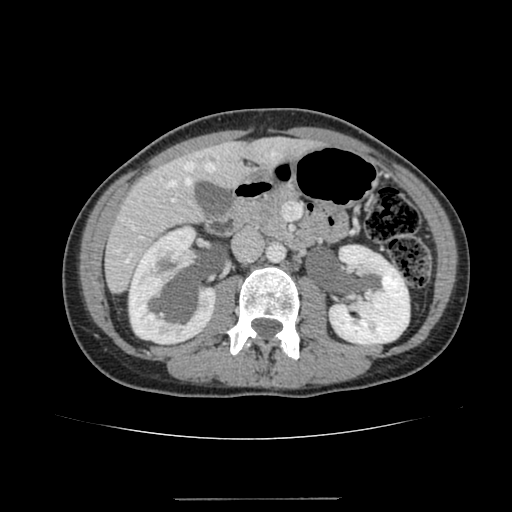

CT, 512x512
The liver appears at rect(104, 137, 322, 292). 2 kidney regions are located at rect(129, 227, 214, 343); rect(330, 245, 409, 344).